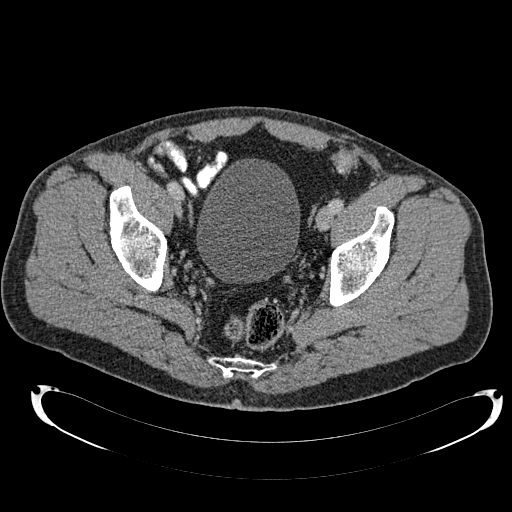

CT image. 512x512 px.
Annotated regions:
- urinary bladder: bbox=[196, 158, 300, 282]